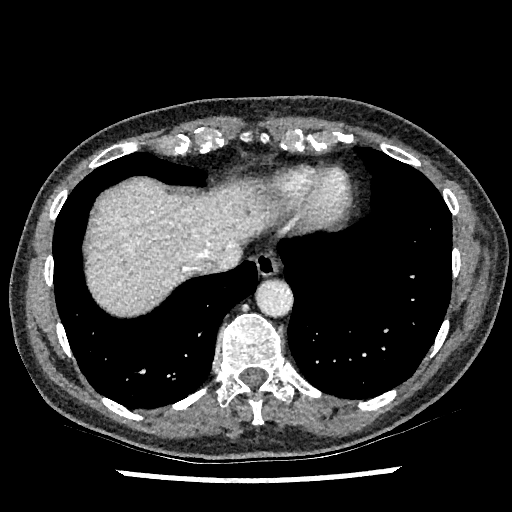 512x512 px | Computed tomography

The liver lies within l=85, t=179, r=276, b=317.